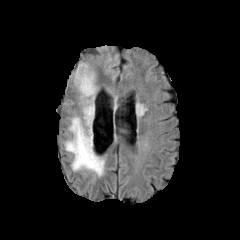
FLAIR MR image.
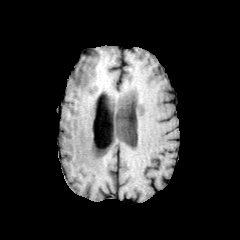
T1-weighted MRI of the same slice.
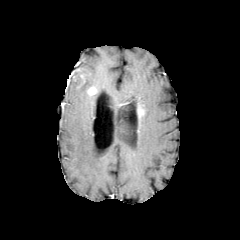
Post-contrast T1-weighted MR.
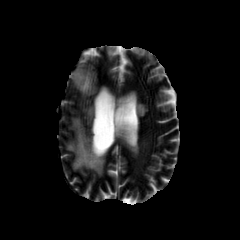
T2-weighted MR image.
240x240, Head
The non-enhancing tumor core appears at l=70, t=68, r=83, b=85. The edema is located at l=65, t=63, r=104, b=176.